512x512; Computed tomography; Slice index 15
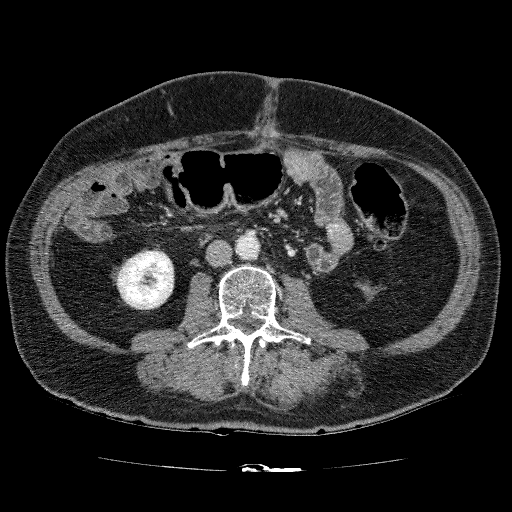

{"kidney": ["117:250:173:309"]}